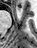 MR image | 37x48 px | Hippocampus
anterior_hippocampus:
  - left=16, top=7, right=20, bottom=10